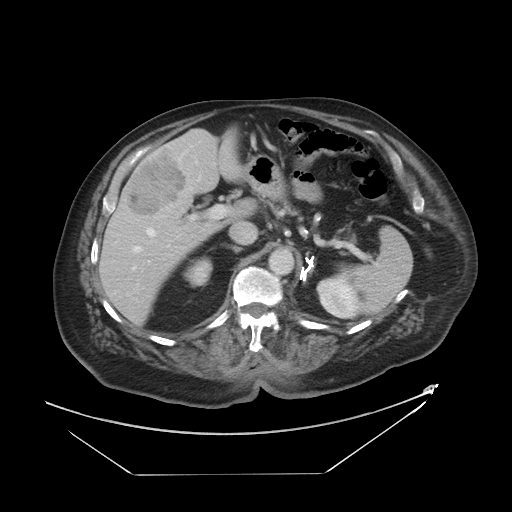 CT
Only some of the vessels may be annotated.
Hepatic vessel: bounding box <box>192,216,194,218</box>.
Liver tumor: bounding box <box>124,149,187,218</box>.